Brain | Slice index 62
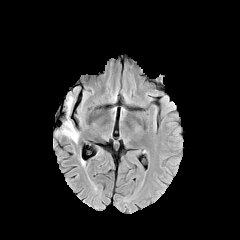
FLAIR MR.
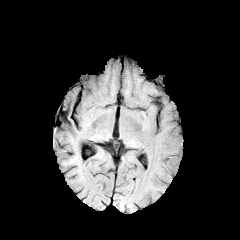
T1-weighted MR image of the same slice.
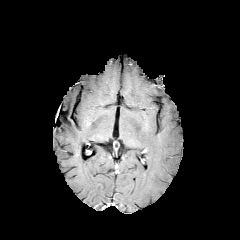
Post-contrast T1-weighted MR.
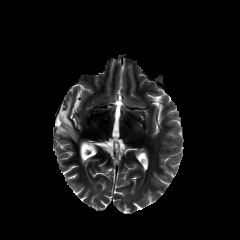
T2-weighted magnetic resonance.
edema: x1=57 y1=117 x2=79 y2=142, x1=66 y1=96 x2=74 y2=113